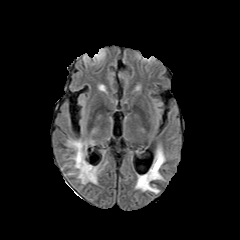
FLAIR MR.
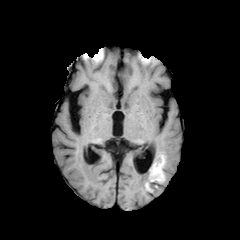
T1-weighted MRI.
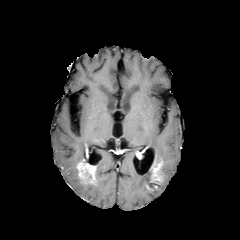
Same slice, post-contrast T1-weighted magnetic resonance.
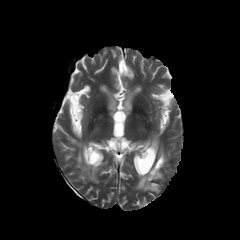
Same slice, T2-weighted MR.
Brain
non-enhancing tumor core: l=150, t=158, r=163, b=179 | enhancing tumor: l=76, t=159, r=95, b=179 | edema: l=135, t=170, r=163, b=192; l=154, t=151, r=165, b=162; l=80, t=166, r=97, b=183; l=69, t=140, r=87, b=167